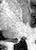 Medial temporal lobe | MRI
<segmentation>
  <posterior_hippocampus>left=9, top=39, right=17, bottom=42</posterior_hippocampus>
</segmentation>